Field of view 383 mm wide, 1.50 mm slice spacing | Slice index 195 | Abdomen | CT image

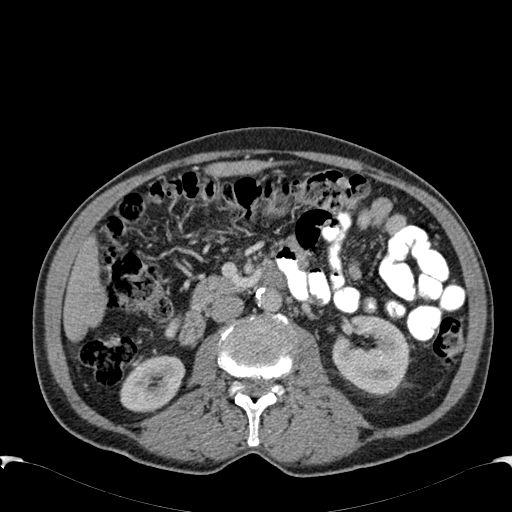

2 liver regions are bounded by [x1=63, y1=234, x2=107, y2=340], [x1=205, y1=160, x2=292, y2=175]. 2 kidney regions are bounded by [x1=333, y1=318, x2=408, y2=393], [x1=121, y1=356, x2=184, y2=411].